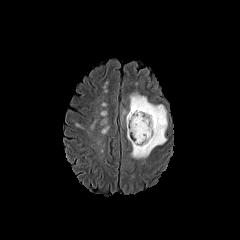
FLAIR MRI.
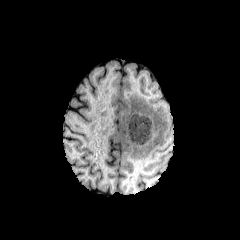
Same slice, T1-weighted MR.
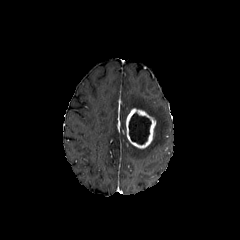
Post-contrast T1-weighted magnetic resonance.
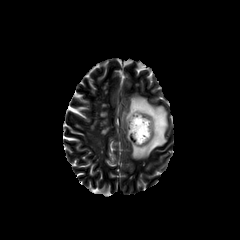
T2-weighted magnetic resonance of the same slice.
The non-enhancing tumor core is located at 128, 113, 151, 145. The edema is located at 121, 95, 166, 159. The enhancing tumor lies within 125, 108, 156, 149.